Slice 47 of 155. Image width 240 mm.
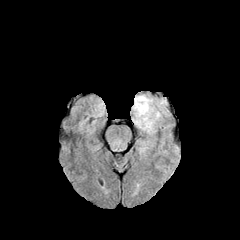
FLAIR MR image.
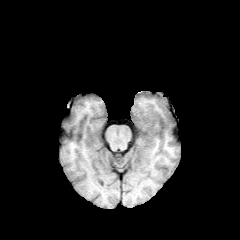
T1-weighted magnetic resonance.
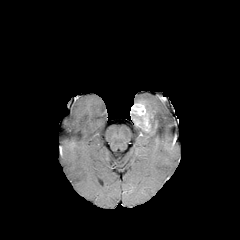
Post-contrast T1-weighted MRI of the same slice.
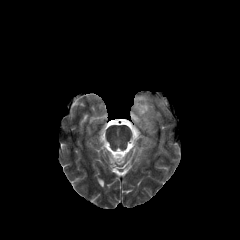
Same slice, T2-weighted magnetic resonance.
The enhancing tumor is located at 132,103,149,130. 2 non-enhancing tumor core regions are located at 136,100,157,132; 132,113,146,129. 2 edema regions appear at 137,140,155,156; 134,94,169,121.